Image size 512x512; CT image 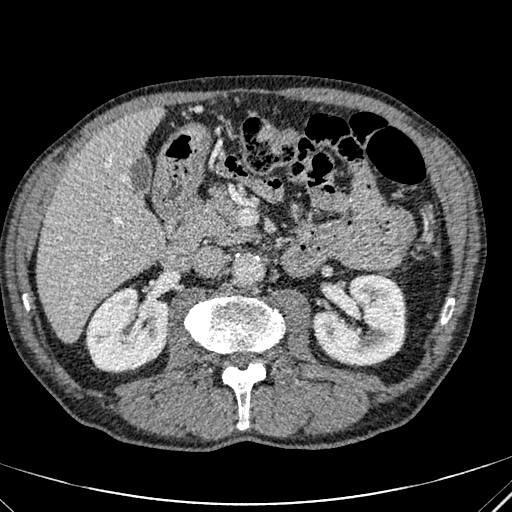 - kidney: (87, 289, 167, 370), (314, 275, 404, 364)
- liver: (37, 108, 164, 342)